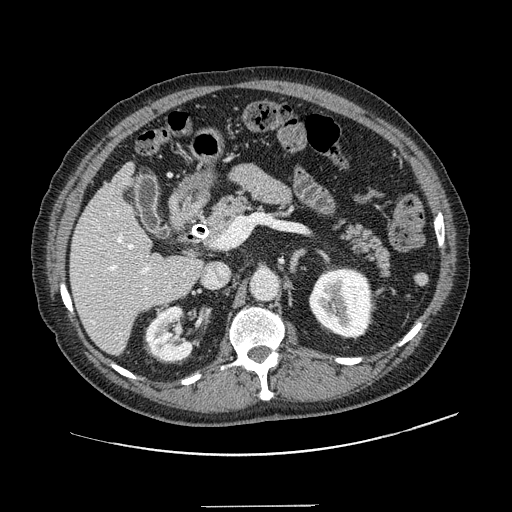

512x512. Abdomen. CT scan slice.
2 pancreas regions appear at [x1=337, y1=222, x2=390, y2=281], [x1=204, y1=193, x2=255, y2=245].